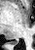
MRI
The posterior hippocampus lies within 15 42 18 43.